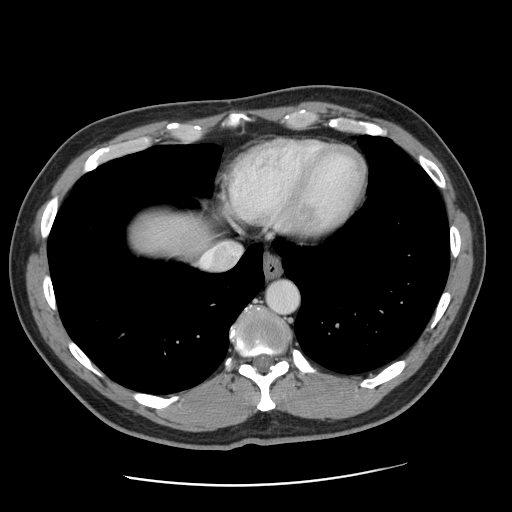
CT image. 512x512. Liver.

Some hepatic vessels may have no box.
Hepatic vessel: bounding box box(203, 244, 241, 268).